FLAIR MRI.
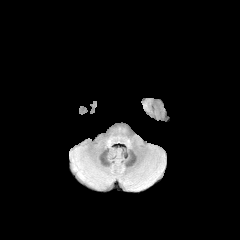
T1-weighted MR image.
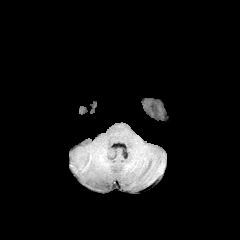
Post-contrast T1-weighted MR.
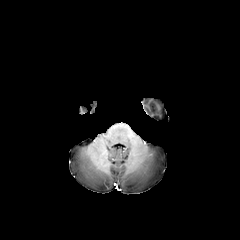
T2-weighted MR.
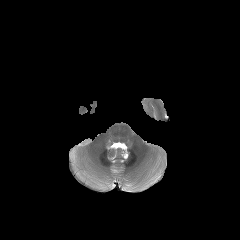
Head, 240x240 px
Edema — 131:170:159:188, 81:171:106:187, 72:150:79:163.